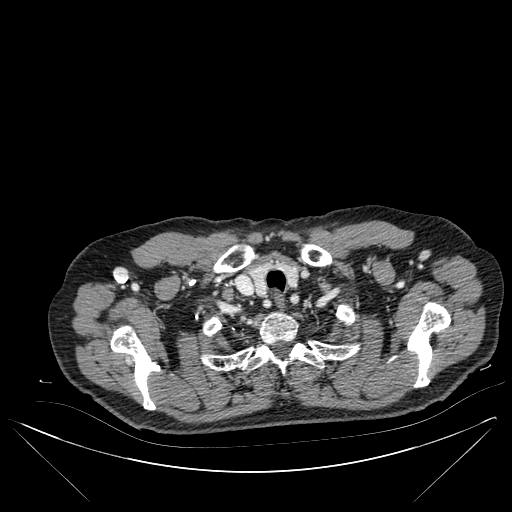

CT slice
- bone: (x1=213, y1=245, x2=254, y2=272), (x1=407, y1=303, x2=450, y2=387), (x1=301, y1=244, x2=331, y2=266), (x1=201, y1=313, x2=359, y2=373), (x1=336, y1=304, x2=354, y2=324), (x1=203, y1=317, x2=221, y2=335), (x1=110, y1=326, x2=160, y2=409)